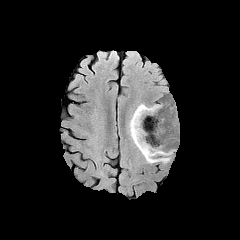
FLAIR magnetic resonance.
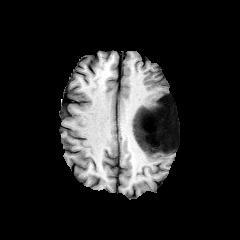
T1-weighted magnetic resonance.
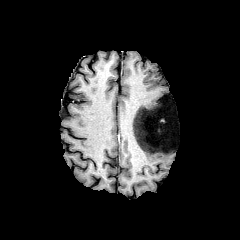
Post-contrast T1-weighted MR image.
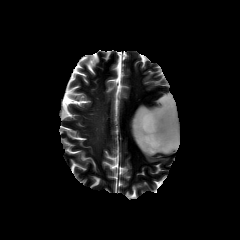
T2-weighted magnetic resonance.
Head | Image size 240x240
{"edema": ["x1=128 y1=103 x2=176 y2=162"], "non-enhancing_tumor_core": ["x1=134 y1=104 x2=175 y2=153"]}